CT image
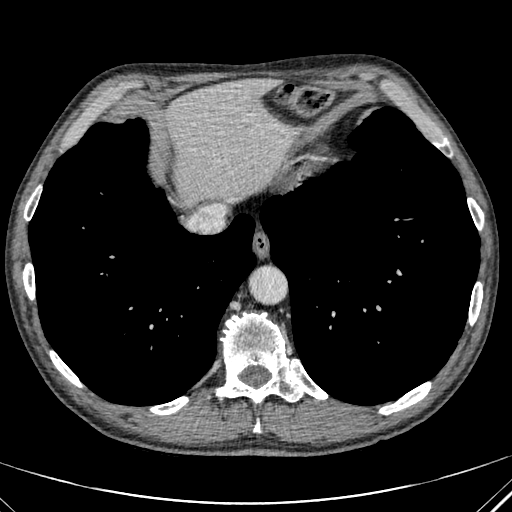

<segmentation>
  <liver>(x1=167, y1=78, x2=296, y2=200)</liver>
</segmentation>